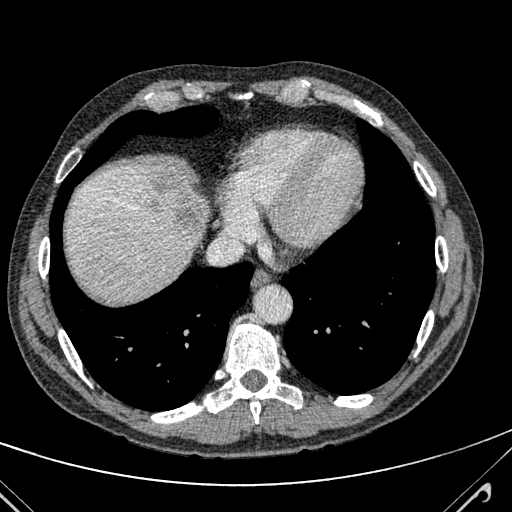 CT scan slice
The liver lies within x1=66, y1=163, x2=208, y2=300. 3 hepatic lesion regions are bounded by x1=154, y1=168, x2=170, y2=192; x1=173, y1=203, x2=200, y2=229; x1=151, y1=200, x2=158, y2=210.